CT scan slice; Field of view 400x400 mm
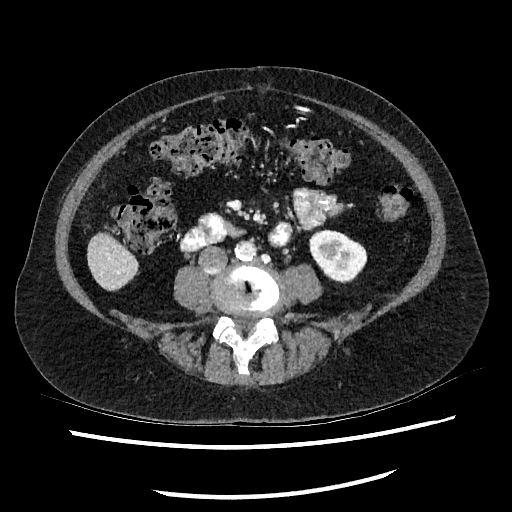
kidney:
  - l=310, t=231, r=366, b=280
liver:
  - l=87, t=233, r=136, b=289